Computed tomography, Liver
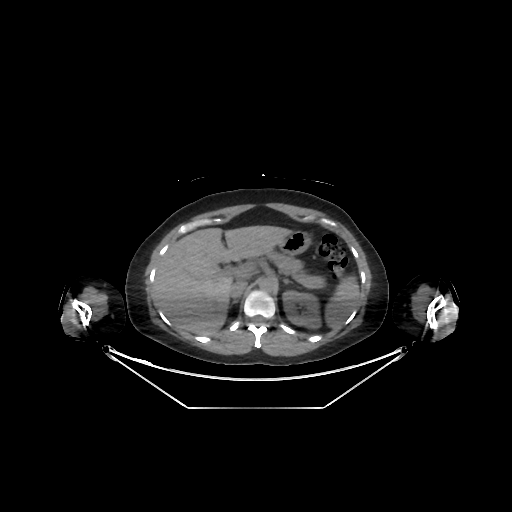
2 liver regions are located at box=[150, 226, 291, 339]; box=[234, 329, 253, 339]. The kidney lies within box=[282, 289, 321, 330].